Liver, Slice index 476, Field of view 367 mm wide, 0.70 mm slice spacing, CT image 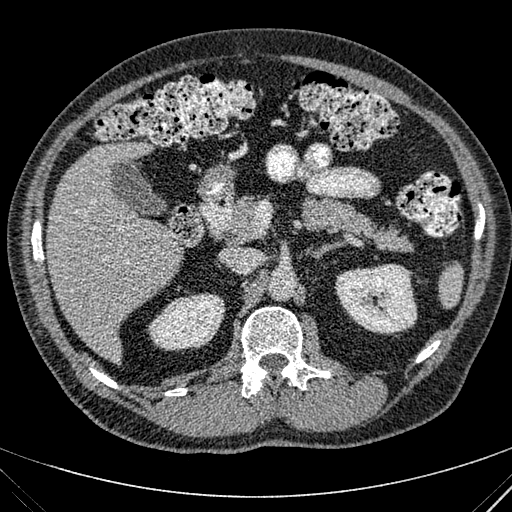

The liver lies within bbox=[46, 142, 181, 362]. 2 kidney regions are located at bbox=[149, 294, 224, 349]; bbox=[335, 264, 416, 333].